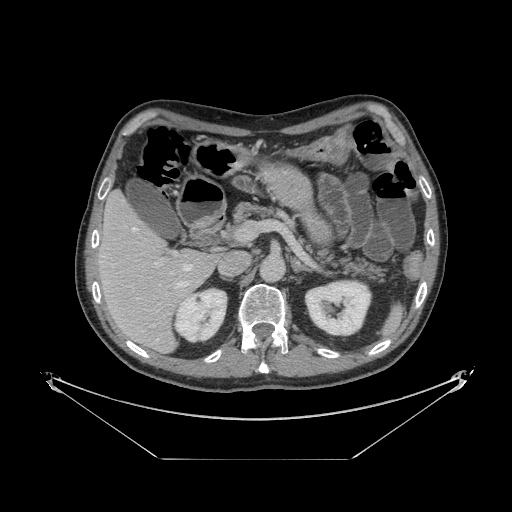

Image size 512x512, CT scan slice
Segmented structures:
- pancreas: 226,202,289,233; 228,237,238,245; 298,235,389,283